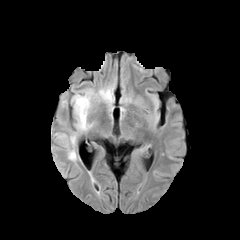
FLAIR MRI.
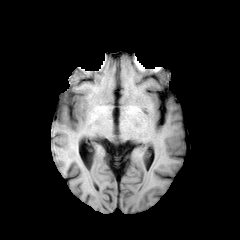
T1-weighted MR image of the same slice.
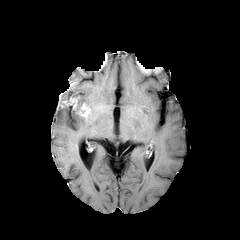
Post-contrast T1-weighted magnetic resonance.
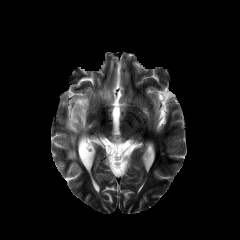
T2-weighted MRI.
240x240 px
<segmentation>
  <enhancing_tumor>rect(70, 97, 77, 109); rect(77, 104, 89, 118)</enhancing_tumor>
  <edema>rect(64, 86, 113, 117); rect(64, 105, 91, 161)</edema>
</segmentation>